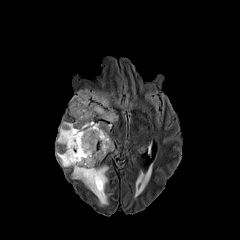
FLAIR magnetic resonance.
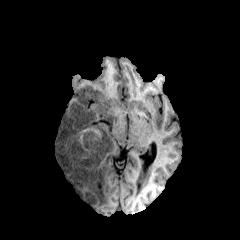
T1-weighted MR image of the same slice.
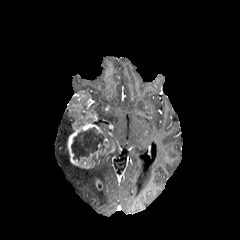
Post-contrast T1-weighted MRI.
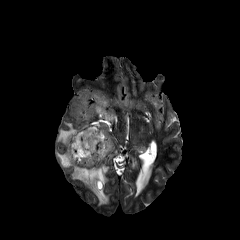
T2-weighted MRI of the same slice.
edema: (94,103,118,123), (83,88,99,101), (55,119,111,205) | non-enhancing tumor core: (66,109,74,133), (71,128,104,159) | enhancing tumor: (65,95,115,169)